Field of view 500 mm wide, 1.50 mm slice spacing, CT image

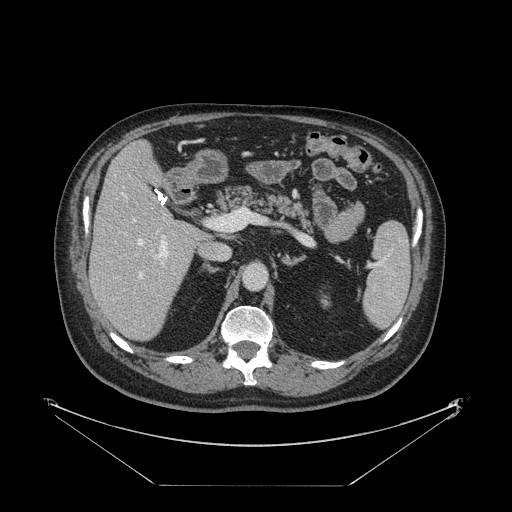 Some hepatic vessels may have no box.
- hepatic vessel: x1=132 y1=218 x2=134 y2=220, x1=155 y1=235 x2=166 y2=257, x1=121 y1=193 x2=125 y2=196